240x240 px; Brain
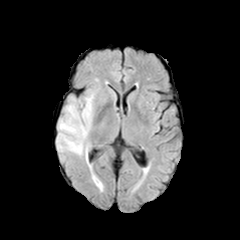
FLAIR MR.
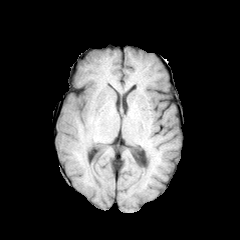
T1-weighted MR.
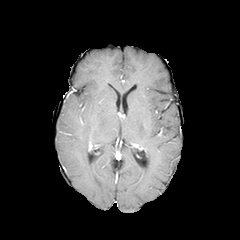
Post-contrast T1-weighted magnetic resonance of the same slice.
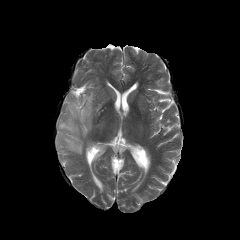
T2-weighted MR.
edema:
  - bbox(56, 89, 96, 161)